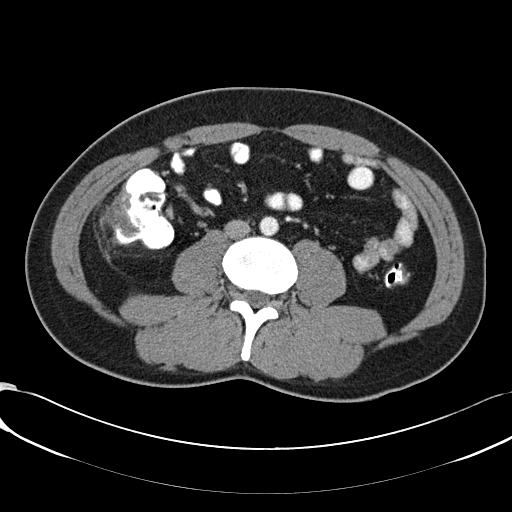
512x512 | Computed tomography
{
  "colon_tumor": [
    "[x1=103, y1=197, x2=135, y2=234]"
  ]
}